Computed tomography. Liver. Image size 512x512.

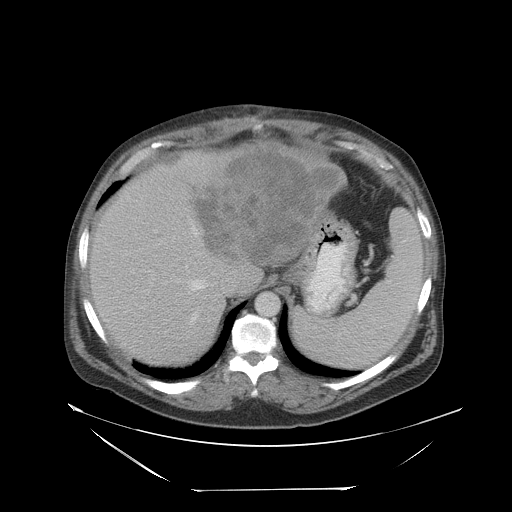 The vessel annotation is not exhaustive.
3 hepatic vessel regions are bounded by [x1=188, y1=280, x2=207, y2=290], [x1=191, y1=224, x2=196, y2=236], [x1=190, y1=313, x2=196, y2=322]. The liver tumor is at [x1=186, y1=147, x2=340, y2=264].